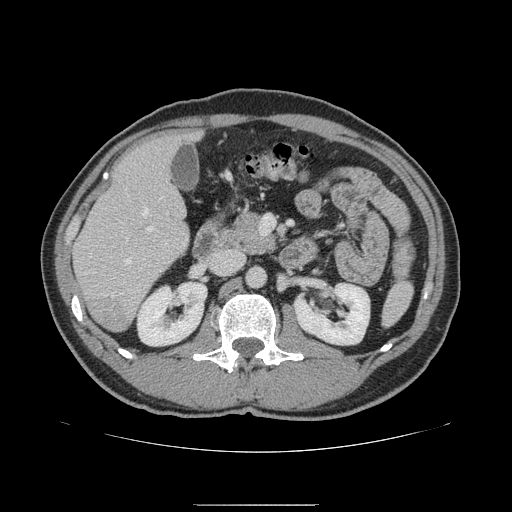 CT image.

pancreas: (left=214, top=213, right=276, bottom=255)